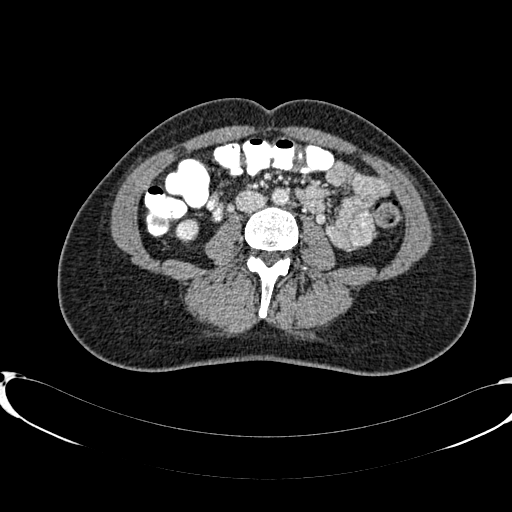 CT slice, 512x512 px
The kidney is at (x1=178, y1=223, x2=193, y2=238).